Medial temporal lobe, Slice index 15, MRI 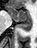 Anterior hippocampus = 8, 6, 30, 21.
Posterior hippocampus = 17, 22, 30, 31.